MRI, Hippocampus, Slice index 24
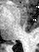

Annotated regions:
• posterior hippocampus: [11, 43, 14, 44]